FLAIR magnetic resonance.
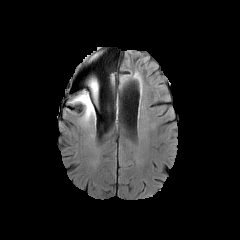
T1-weighted magnetic resonance.
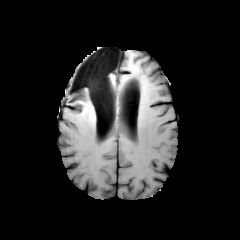
Post-contrast T1-weighted MR image.
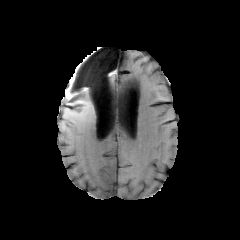
T2-weighted magnetic resonance.
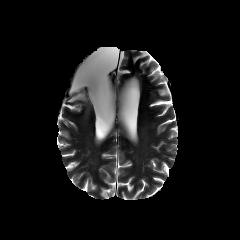
Brain
2 edema regions are bounded by 74,76,99,101; 84,96,100,120. The non-enhancing tumor core appears at 70,94,98,111.